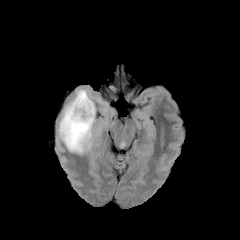
FLAIR MR.
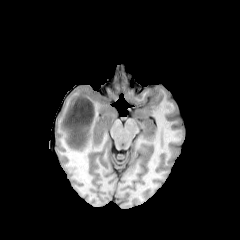
Same slice, T1-weighted MRI.
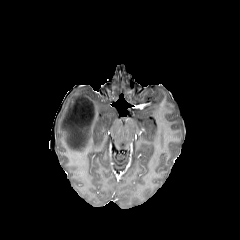
Post-contrast T1-weighted MR image.
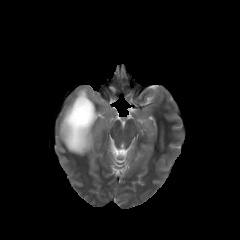
T2-weighted MR image of the same slice.
Brain, 240x240
<segmentation>
  <non-enhancing_tumor_core>bbox(66, 98, 95, 148)</non-enhancing_tumor_core>
  <edema>bbox(58, 88, 98, 155)</edema>
</segmentation>